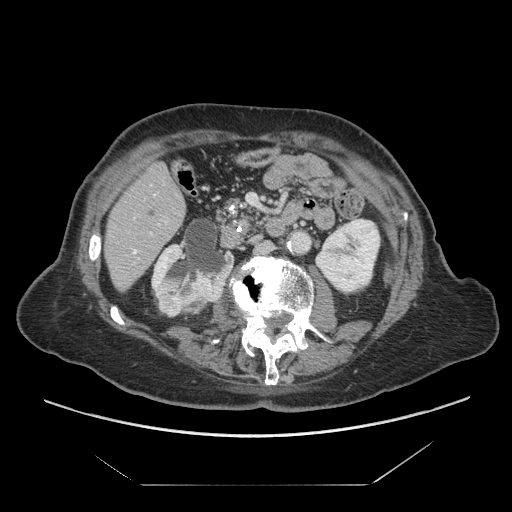 CT slice. Abdomen.

<segmentation>
  <pancreas>x1=212 y1=194 x2=264 y2=229</pancreas>
</segmentation>